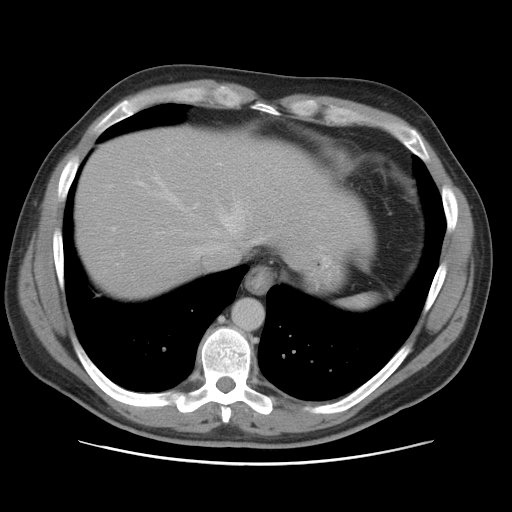 CT scan slice. 512x512. Abdomen. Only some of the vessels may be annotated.
Findings:
• hepatic vessel: 195, 202, 244, 255; 138, 181, 143, 185; 154, 176, 163, 187; 159, 188, 181, 208; 252, 238, 260, 241